FLAIR MRI.
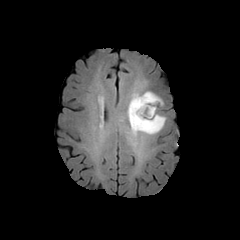
T1-weighted magnetic resonance.
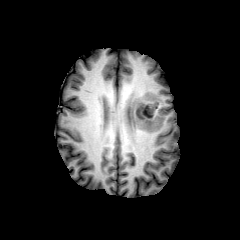
Post-contrast T1-weighted MRI.
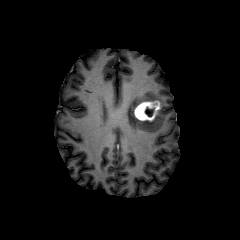
T2-weighted MR.
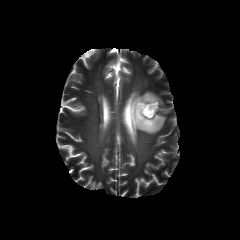
Head
Edema — bbox(128, 91, 166, 135).
Non-enhancing tumor core — bbox(145, 107, 153, 116).
Enhancing tumor — bbox(133, 100, 159, 121).